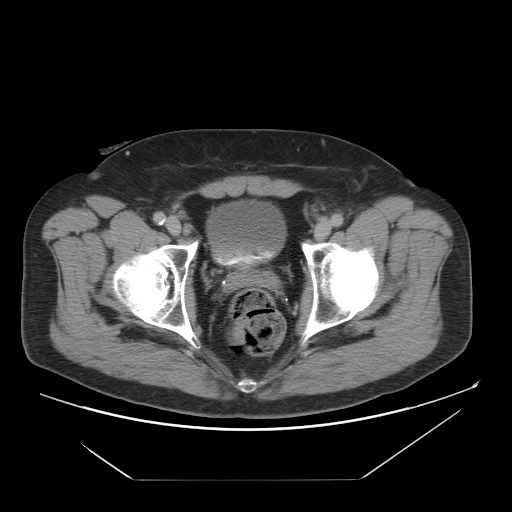

Lower abdomen | CT scan slice

The urinary bladder lies within (207,200,283,267).